CT; Slice index 27; Image size 512x512 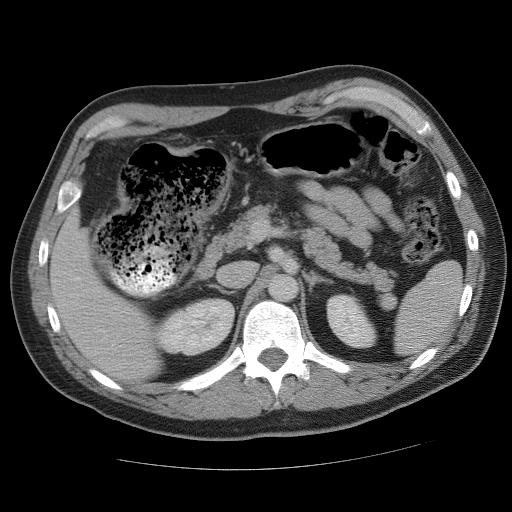

Spleen: (396, 261, 462, 354).